Medial temporal lobe | Slice index 3 | MRI slice
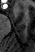
{
  "anterior_hippocampus": [
    "<bbox>15, 7, 16, 11</bbox>"
  ]
}